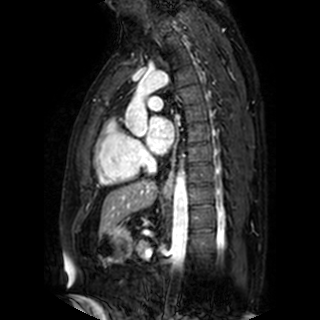
Magnetic resonance. Cardiac. 320x320.

left atrium: box(146, 117, 173, 153)